CT. Slice index 197.
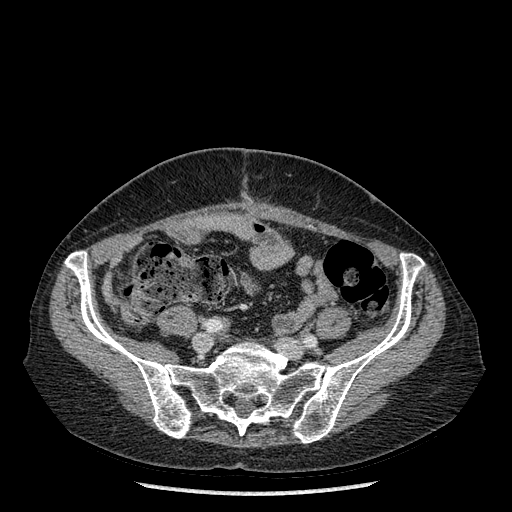 bone:
  - bbox(64, 251, 424, 443)